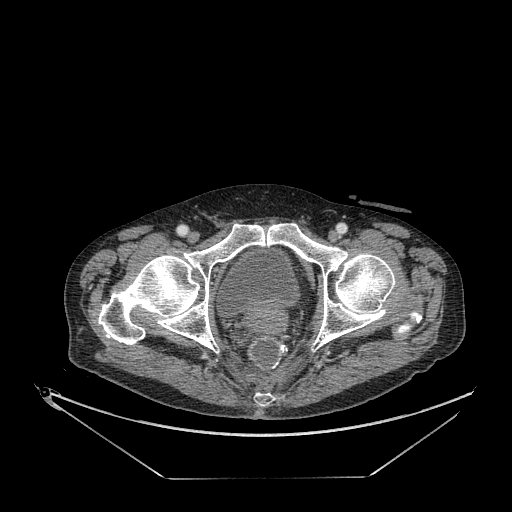 CT scan slice, 512x512

{
  "urinary_bladder": [
    "<box>216,246,299,317</box>"
  ]
}